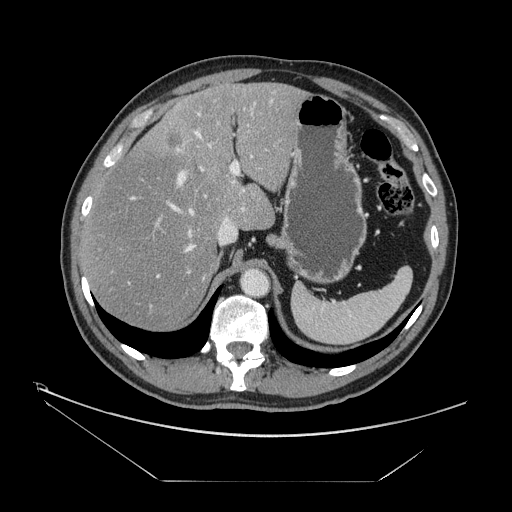
Computed tomography | Abdomen

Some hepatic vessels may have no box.
liver_tumor:
  - 169 136 182 147
hepatic_vessel:
  - 171 206 177 209
  - 230 162 238 174
  - 208 144 210 146
  - 225 218 228 220
  - 195 131 200 137
  - 188 232 191 234
  - 190 210 192 213
  - 242 189 243 191
  - 187 245 194 249
  - 200 167 203 170
  - 178 172 185 184
  - 198 113 200 115
  - 177 148 178 150